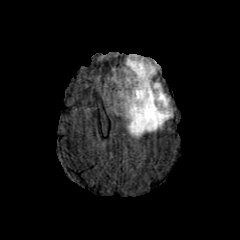
FLAIR MR image.
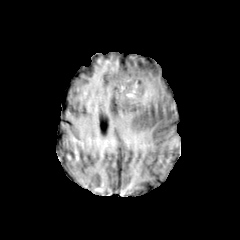
T1-weighted MR.
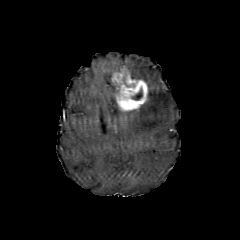
Post-contrast T1-weighted magnetic resonance.
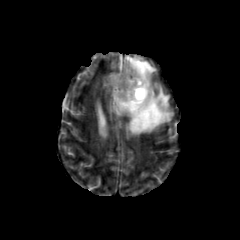
T2-weighted MR.
240x240
The enhancing tumor appears at (left=112, top=67, right=148, bottom=111). The edema is at (left=118, top=55, right=172, bottom=137). The non-enhancing tumor core appears at (left=134, top=89, right=142, bottom=99).